Computed tomography, Slice 141/537, Field of view 496x496 mm, 512x512 px 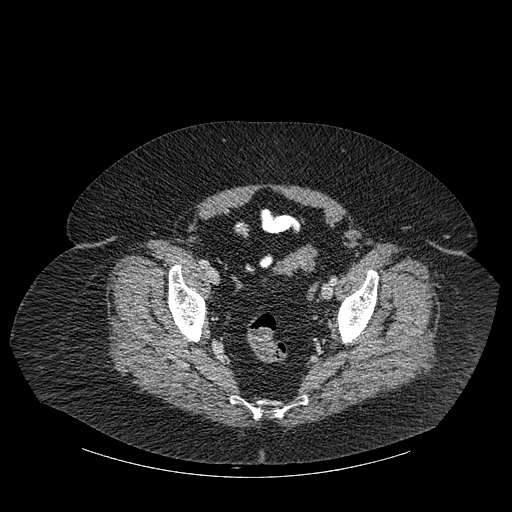 3 bone regions are bounded by [168, 265, 205, 341], [338, 270, 378, 342], [230, 395, 307, 418].